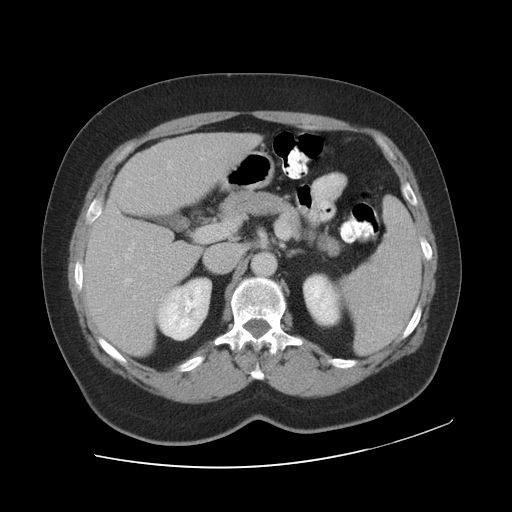
CT image; 512x512; Liver

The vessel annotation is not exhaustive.
Hepatic vessel at <bbox>128, 240, 135, 251</bbox>, <bbox>167, 161, 171, 168</bbox>, <bbox>133, 296, 135, 298</bbox>, <bbox>151, 247, 153, 250</bbox>, <bbox>126, 181, 130, 185</bbox>, <bbox>201, 158, 205, 160</bbox>, <bbox>123, 277, 131, 285</bbox>, <bbox>125, 253, 129, 258</bbox>, <bbox>132, 273, 136, 275</bbox>, <bbox>140, 266, 144, 269</bbox>.